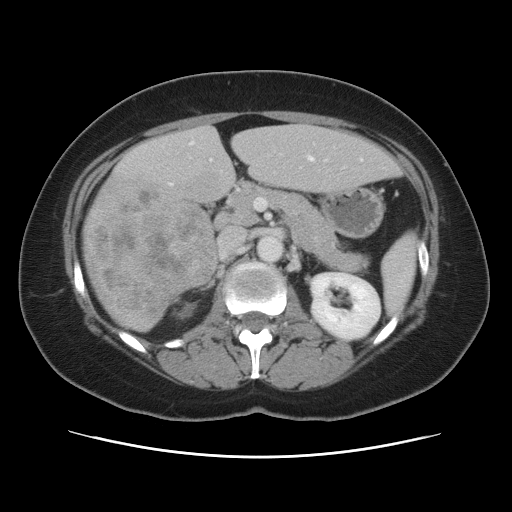
Computed tomography
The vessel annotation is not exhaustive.
The liver tumor is bounded by (92, 187, 213, 319). 4 hepatic vessel regions are bounded by (254, 198, 265, 208), (326, 159, 327, 161), (308, 156, 313, 160), (191, 142, 192, 144).